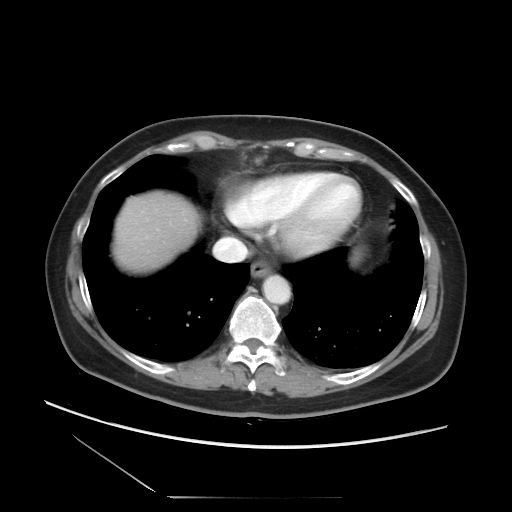
Abdomen | CT image

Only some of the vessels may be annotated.
Hepatic vessel: 238,247,247,258; 236,258,238,260; 225,238,231,242; 214,250,230,261; 220,240,223,242.